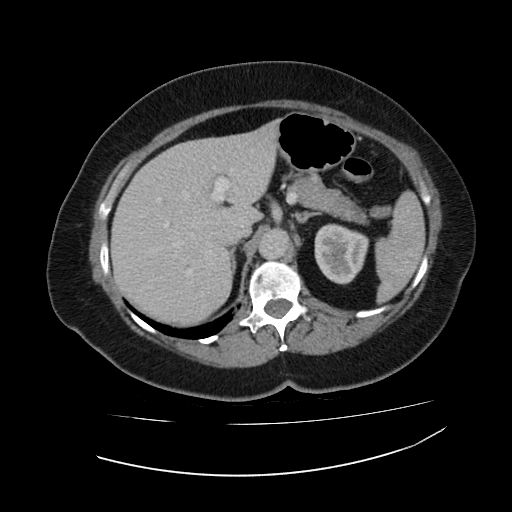 CT image. Kidney: bounding box [x1=315, y1=224, x2=368, y2=283].
Liver: bounding box [x1=111, y1=121, x2=278, y2=324].